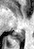
MR image | Hippocampus | Image size 34x49
Posterior hippocampus = (11, 30, 23, 40).